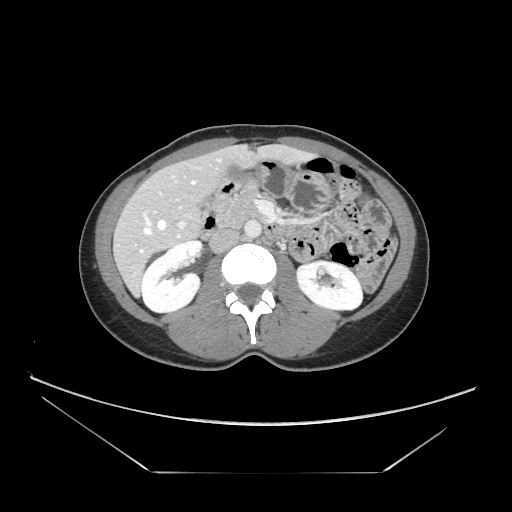
Abdomen; CT

Pancreas: <box>217,182,261,227</box>.